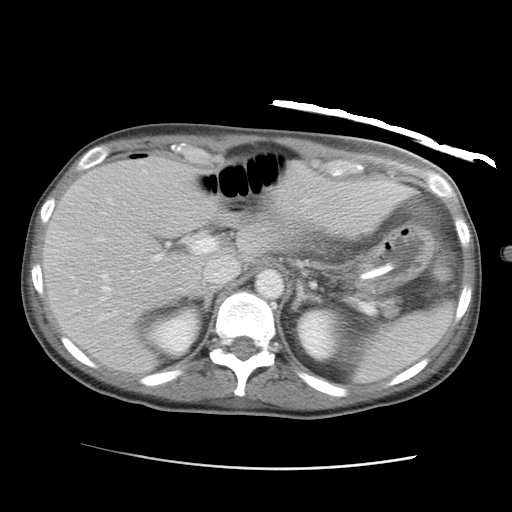

Computed tomography
liver: l=237, t=223, r=280, b=260; l=272, t=168, r=414, b=235; l=42, t=156, r=240, b=377 | kidney: l=152, t=313, r=197, b=351; l=298, t=310, r=337, b=359